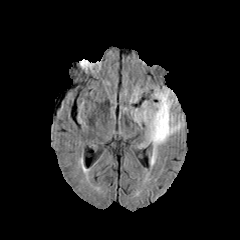
FLAIR MR image.
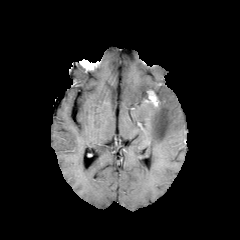
T1-weighted MRI.
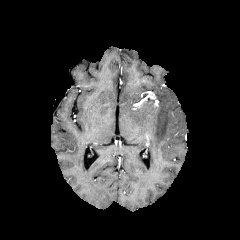
Same slice, post-contrast T1-weighted MR.
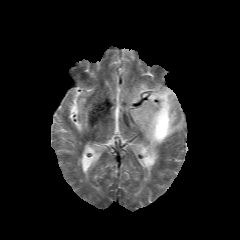
T2-weighted MR image of the same slice.
<segmentation>
  <edema><box>134,86,184,147</box></edema>
</segmentation>